CT. Slice 115 of 245. Image width 386 mm. 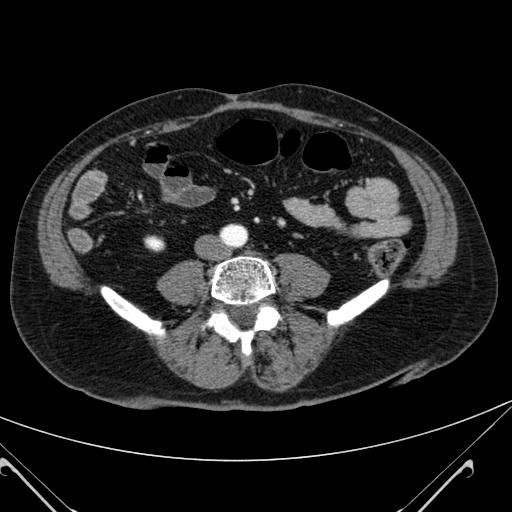 Kidney — <box>146,238,162,249</box>.